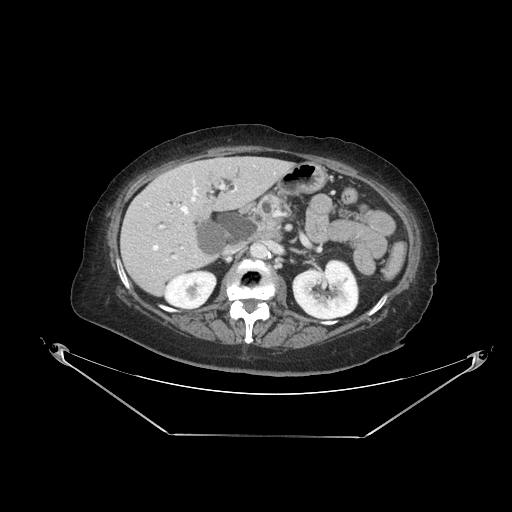
CT scan slice | 512x512
Annotated regions:
- pancreas: (254,194,288,224)